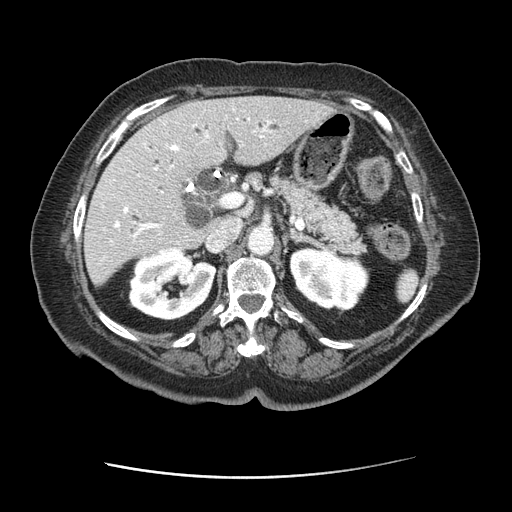 CT slice
{"pancreas": ["(264, 172, 366, 260)"]}